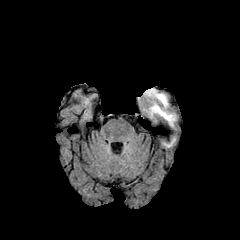
FLAIR magnetic resonance.
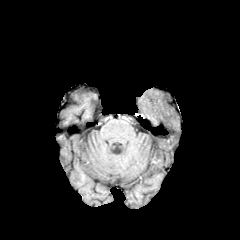
Same slice, T1-weighted magnetic resonance.
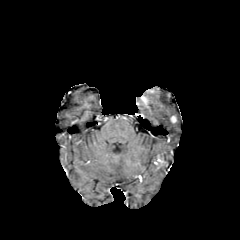
Post-contrast T1-weighted MR.
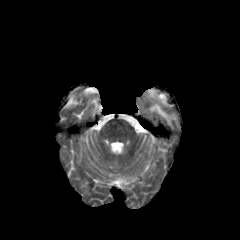
T2-weighted MR image.
Brain.
{"edema": ["(147, 93, 173, 126)"]}